512x512 | Slice 36 of 95 | CT slice 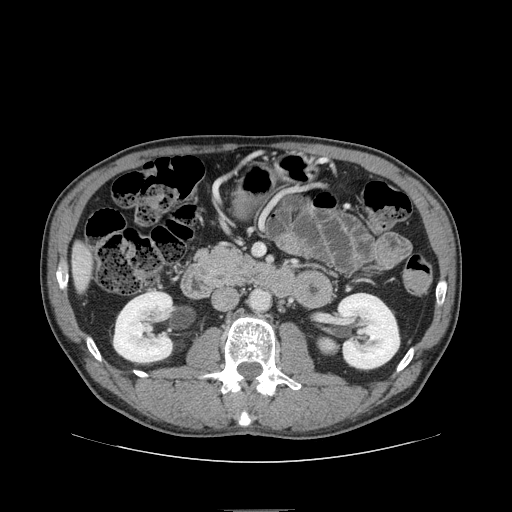

Annotated regions:
- pancreas: <bbox>197, 244, 263, 286</bbox>